512x512 px; CT
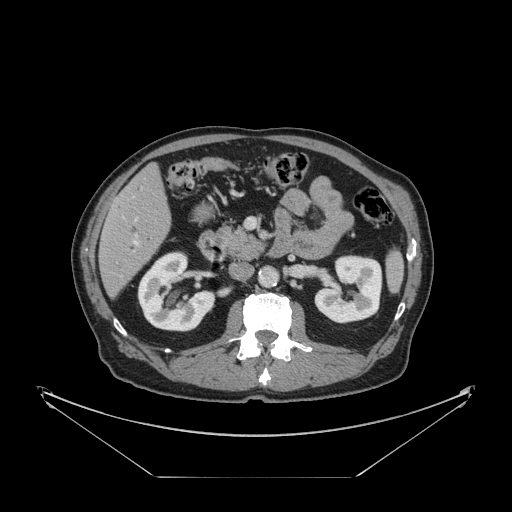 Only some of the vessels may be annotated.
The hepatic vessel is at x1=133, y1=235, x2=138, y2=244.